Slice index 347. CT slice. 512x512 px. Field of view 496x496 mm.

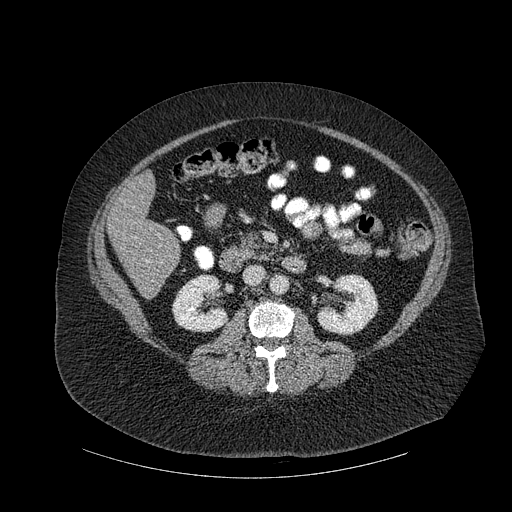
The liver appears at (108, 174, 180, 297). 3 bone regions are bounded by (360, 190, 367, 197), (249, 302, 294, 337), (255, 346, 286, 391). 2 kidney regions are bounded by (173, 275, 227, 331), (318, 275, 377, 333).